CT image. Image width 396 mm. Slice 53 of 144. 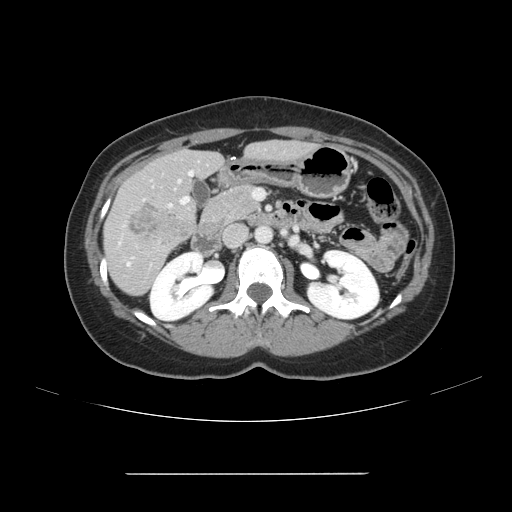 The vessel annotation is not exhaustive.
Liver tumor: bounding box 130,202,189,241.
Hepatic vessel: bounding box 181,197,188,203; 178,180,180,182; 189,171,192,175; 127,262,129,265; 168,204,171,207.